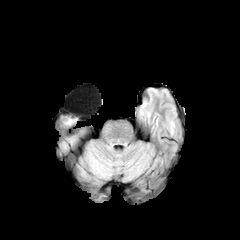
FLAIR MRI.
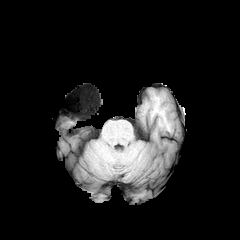
T1-weighted magnetic resonance of the same slice.
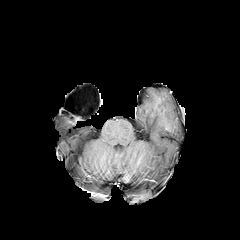
Post-contrast T1-weighted MR image of the same slice.
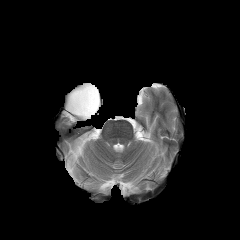
T2-weighted MRI of the same slice.
240x240, Brain
Edema = {"x1": 64, "y1": 117, "x2": 74, "y2": 125}.